CT scan slice 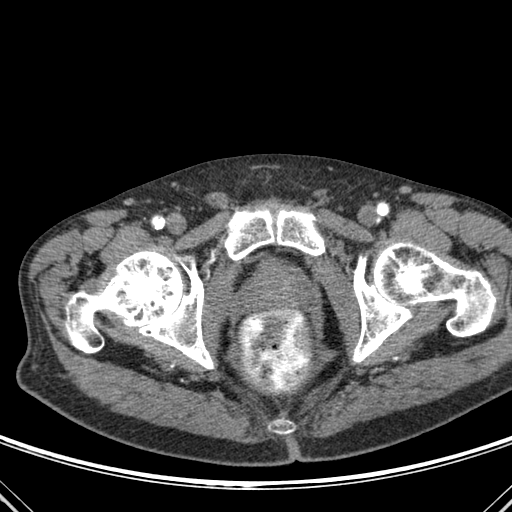
bone: (224,209,325,260), (353,241,496,362), (65,248,212,368), (275,420,291,433)